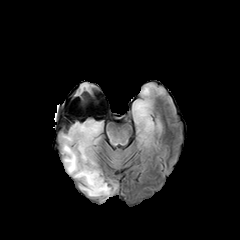
FLAIR MR image.
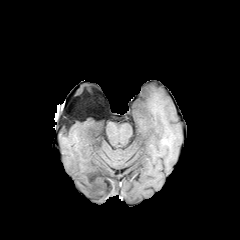
T1-weighted MR of the same slice.
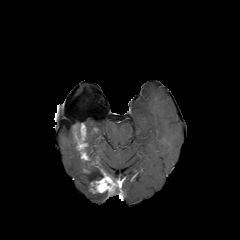
Same slice, post-contrast T1-weighted MR.
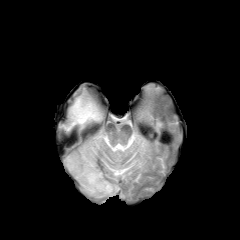
Same slice, T2-weighted MR image.
4 edema regions are bounded by (left=62, top=117, right=107, bottom=198), (left=134, top=104, right=152, bottom=125), (left=94, top=144, right=99, bottom=160), (left=84, top=119, right=101, bottom=135). 2 enhancing tumor regions are bounded by (left=78, top=142, right=89, bottom=161), (left=90, top=174, right=118, bottom=193). The non-enhancing tumor core is at (left=72, top=123, right=122, bottom=195).